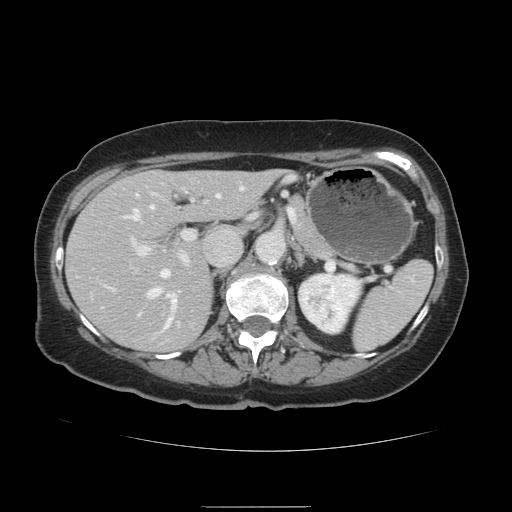

Liver. CT scan slice.

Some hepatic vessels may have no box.
{
  "hepatic_vessel": [
    "(239, 187, 243, 190)",
    "(160, 293, 175, 331)",
    "(122, 209, 138, 220)",
    "(178, 251, 187, 263)",
    "(182, 233, 185, 238)",
    "(130, 239, 149, 255)",
    "(138, 313, 140, 314)",
    "(149, 205, 153, 209)",
    "(135, 193, 136, 195)",
    "(146, 288, 160, 298)",
    "(216, 194, 219, 197)",
    "(109, 288, 114, 291)",
    "(160, 269, 168, 277)",
    "(150, 193, 153, 195)",
    "(183, 189, 185, 191)"
  ]
}